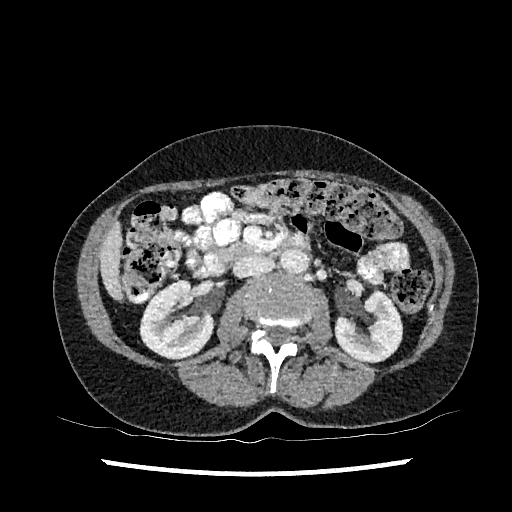
CT, Abdomen, 512x512 px
The liver appears at <box>100,223,121,299</box>. 2 kidney regions are located at <box>335,292,401,361</box>, <box>141,281,212,358</box>.